CT slice; Slice index 79

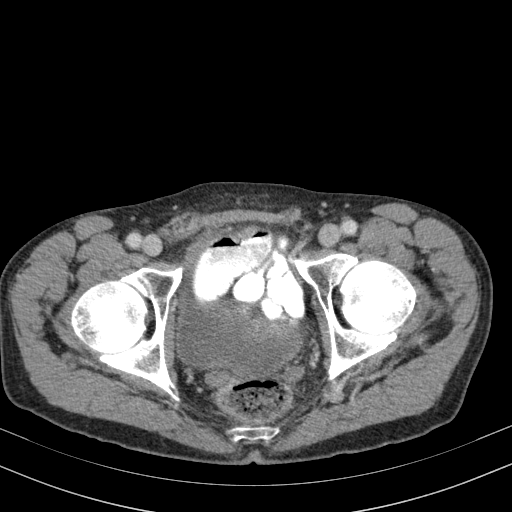 <segmentation>
  <urinary_bladder>(left=172, top=296, right=298, bottom=377), (left=188, top=233, right=220, bottom=259)</urinary_bladder>
</segmentation>